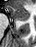
MRI
Anterior hippocampus at bbox=[8, 6, 29, 19].
Posterior hippocampus at bbox=[20, 20, 23, 20].